512x512 px, Slice 178 of 343, Abdomen, Computed tomography 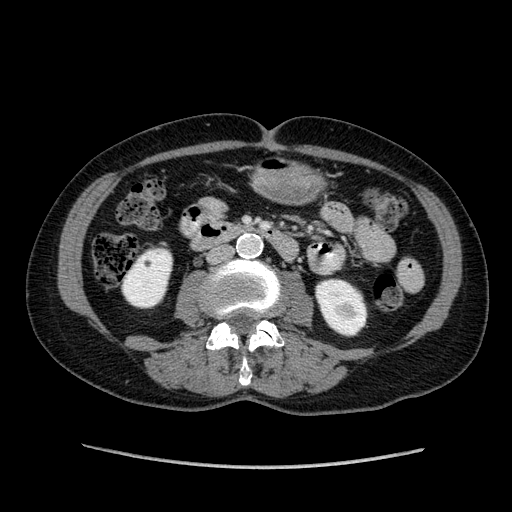
- kidney: {"x1": 123, "y1": 249, "x2": 171, "y2": 306}, {"x1": 316, "y1": 280, "x2": 365, "y2": 334}